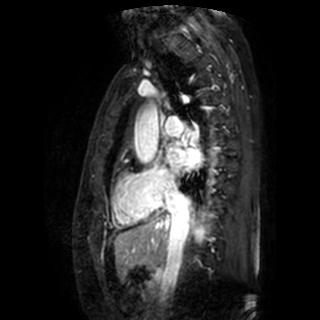

Cardiac | 320x320 px | Magnetic resonance

The left atrium appears at 167 147 200 174.